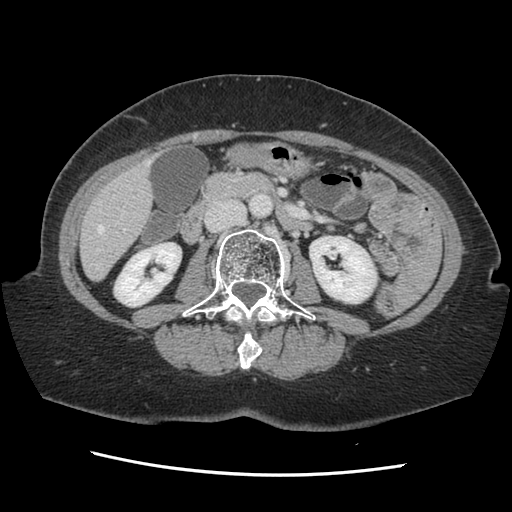
Liver; CT scan slice
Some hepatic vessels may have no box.
Hepatic vessel at (x1=98, y1=226, x2=103, y2=231), (x1=96, y1=266, x2=98, y2=268), (x1=146, y1=161, x2=148, y2=164).